Computed tomography | Liver
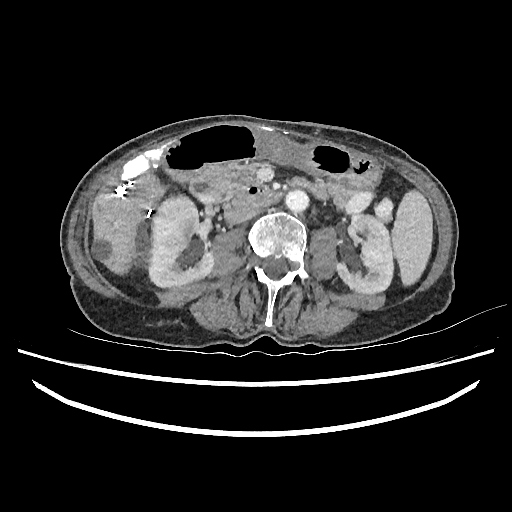
<segmentation>
  <liver>region(93, 176, 165, 273); region(145, 242, 150, 266)</liver>
  <liver_lesion>region(132, 227, 147, 266); region(92, 242, 107, 259)</liver_lesion>
  <kidney>region(337, 214, 392, 293); region(149, 197, 213, 286)</kidney>
</segmentation>